Head; Slice 52/155; Field of view 240x240 mm
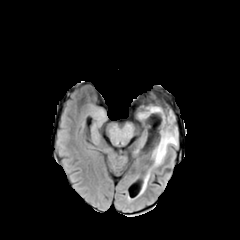
FLAIR MR.
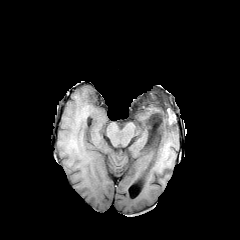
T1-weighted MR image.
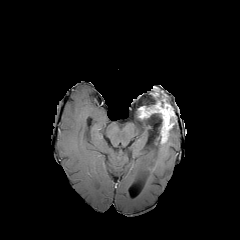
Same slice, post-contrast T1-weighted MRI.
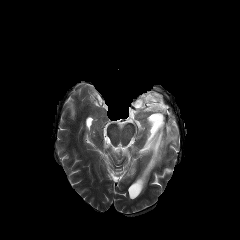
T2-weighted MR image.
The edema is at [150,126,178,171]. The enhancing tumor appears at [138,102,175,143].